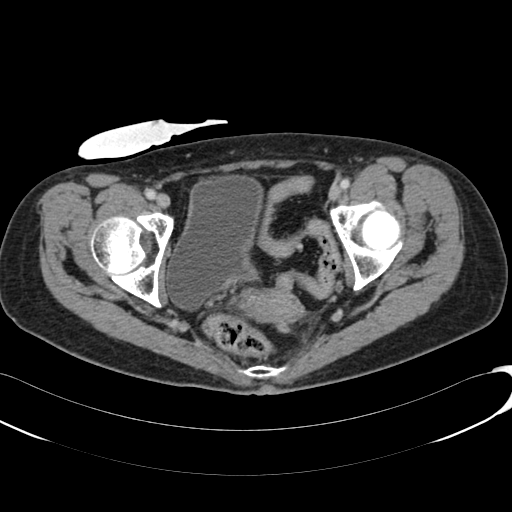
CT, Pelvis

The urinary bladder is at rect(164, 174, 264, 311).